FLAIR magnetic resonance.
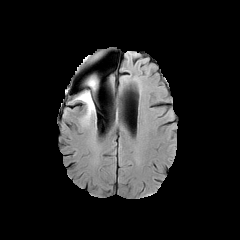
T1-weighted MR.
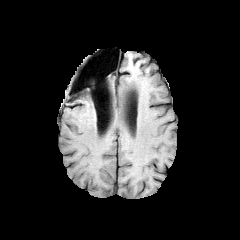
Post-contrast T1-weighted magnetic resonance.
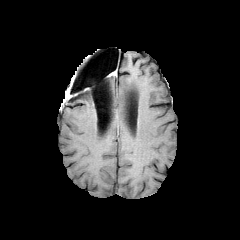
T2-weighted magnetic resonance.
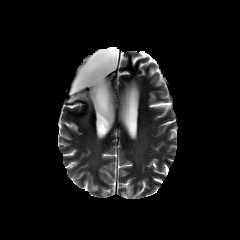
Brain | 240x240
The non-enhancing tumor core is located at (87,79,97,89). The edema appears at (76,85,97,123).